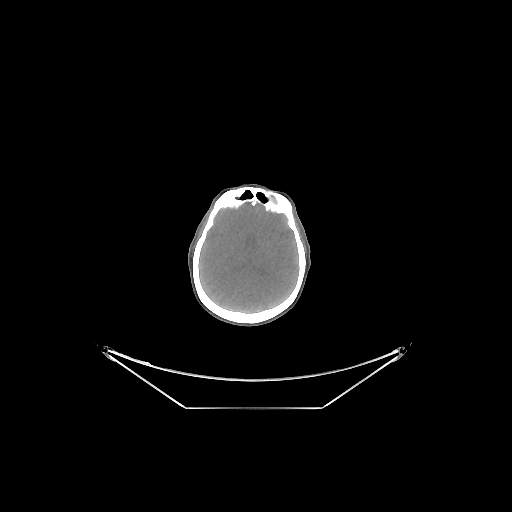
Head; CT
brain:
  - <bbox>198, 202, 298, 313</bbox>
bone:
  - <bbox>193, 187, 305, 323</bbox>